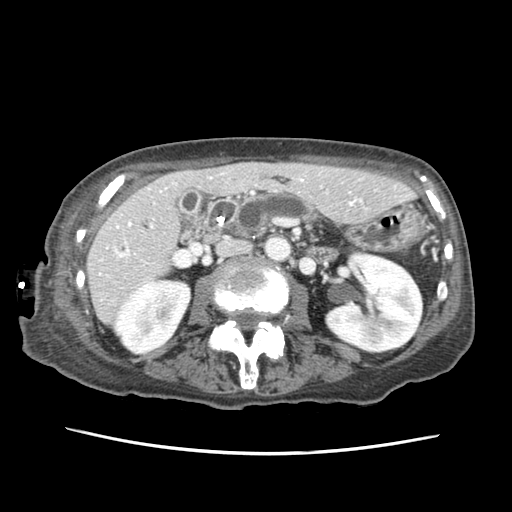 CT image. 512x512.

Findings:
• pancreas: [235, 193, 318, 232]